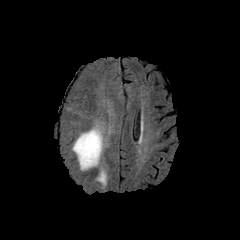
FLAIR MR image.
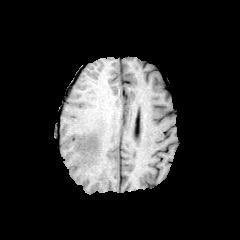
Same slice, T1-weighted MR image.
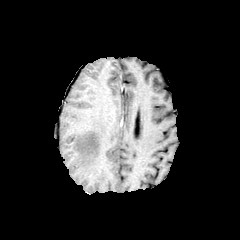
Post-contrast T1-weighted MR image.
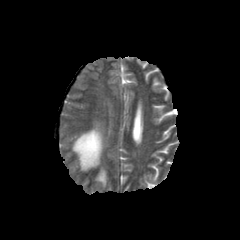
T2-weighted MR of the same slice.
Brain
{"edema": ["x1=96, y1=168, x2=106, y2=186", "x1=72, y1=123, x2=103, y2=170"]}